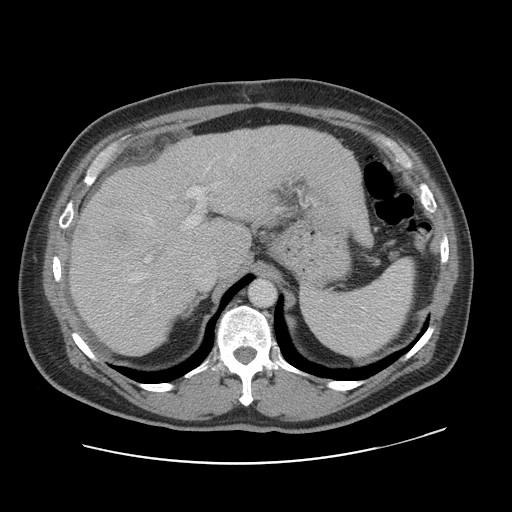

CT scan slice | Abdomen
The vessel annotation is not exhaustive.
Annotated regions:
* liver tumor: 103:225:132:246
* hepatic vessel (most prominent 15 of 18): 207:237:208:240, 137:289:142:293, 217:173:219:176, 146:215:153:225, 206:160:214:169, 228:158:233:165, 133:297:135:300, 143:211:145:213, 124:273:148:282, 107:276:114:281, 159:245:160:248, 192:256:201:261, 148:289:155:302, 180:180:221:234, 144:252:154:262